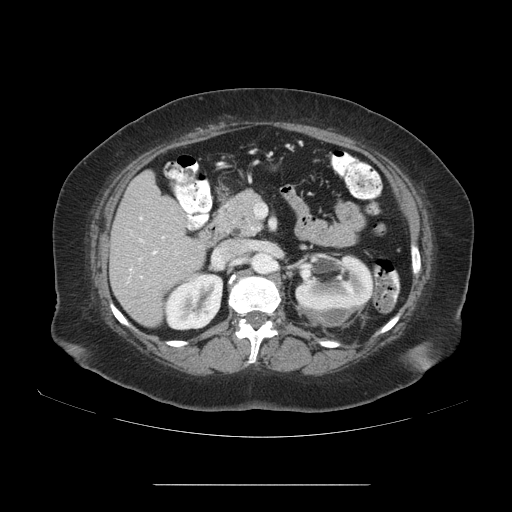 Liver; CT slice
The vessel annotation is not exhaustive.
{
  "hepatic_vessel": [
    "152 252 155 253"
  ]
}